32x47 px, Magnetic resonance

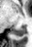 * posterior hippocampus: l=12, t=27, r=25, b=36